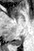

Magnetic resonance | Medial temporal lobe
The posterior hippocampus is located at left=11, top=36, right=23, bottom=45.